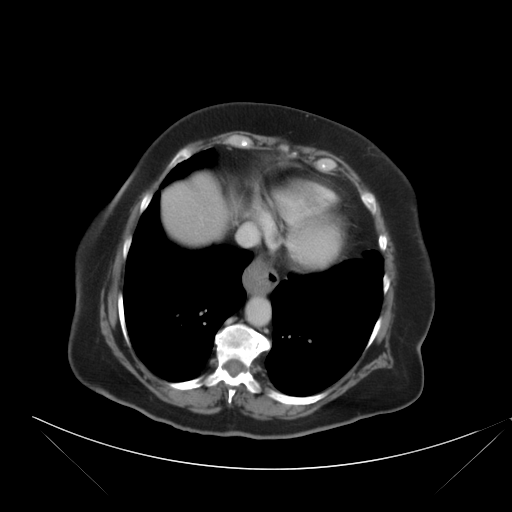
Image size 512x512 | CT scan slice
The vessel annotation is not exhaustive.
<segmentation>
  <hepatic_vessel>(241,241,244,243)</hepatic_vessel>
</segmentation>